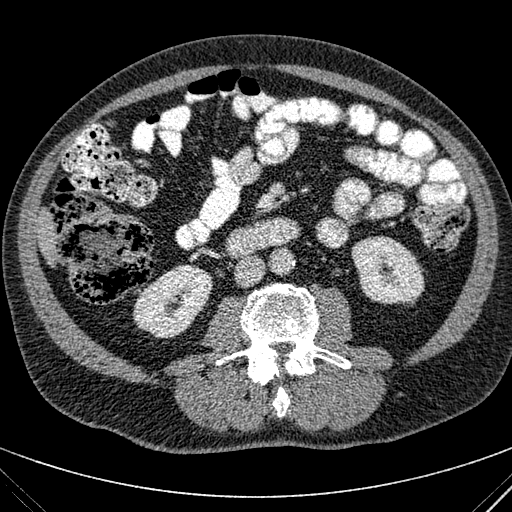
CT scan slice; 512x512 px; Abdomen
Kidney — x1=133 y1=265 x2=212 y2=337, x1=352 y1=236 x2=423 y2=303.
Liver — x1=36 y1=207 x2=56 y2=265.